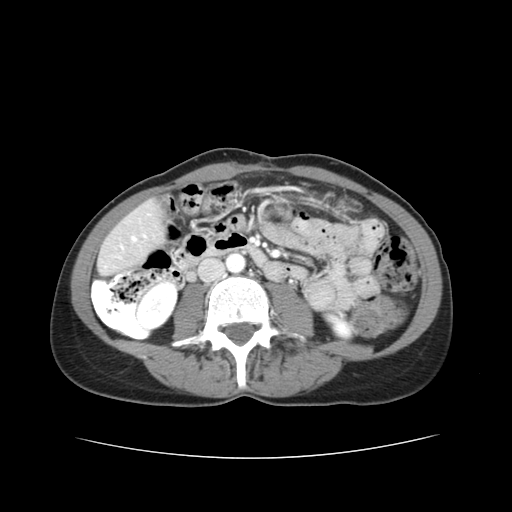

CT image | 512x512 px

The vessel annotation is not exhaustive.
Hepatic vessel: [134,238,135,239].